FLAIR MRI.
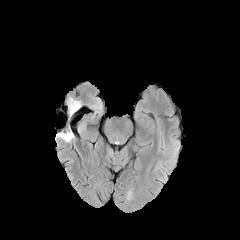
T1-weighted MR image.
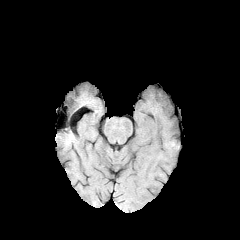
Post-contrast T1-weighted MR.
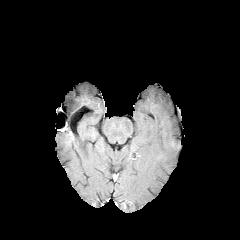
T2-weighted MRI.
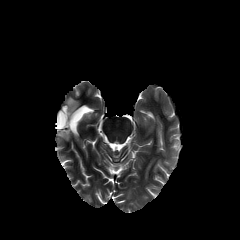
Brain
• edema: left=68, top=97, right=80, bottom=116; left=58, top=131, right=70, bottom=141